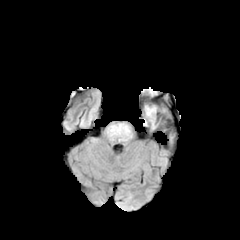
FLAIR MR image.
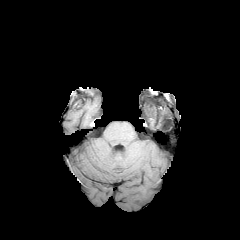
T1-weighted MRI.
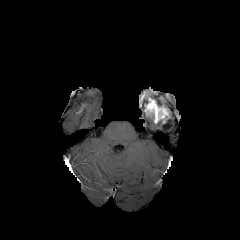
Post-contrast T1-weighted MR of the same slice.
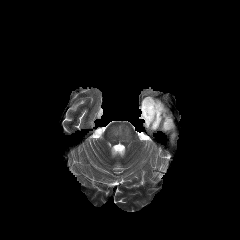
T2-weighted MR.
Head
<segmentation>
  <enhancing_tumor>region(144, 101, 165, 123)</enhancing_tumor>
</segmentation>